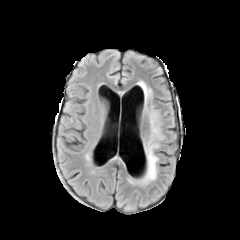
FLAIR MR image.
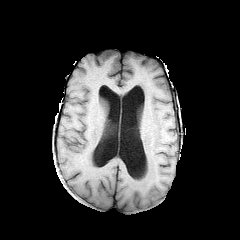
T1-weighted MR image of the same slice.
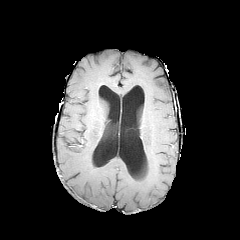
Post-contrast T1-weighted magnetic resonance.
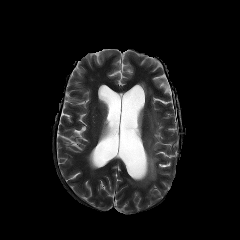
Same slice, T2-weighted MR.
Brain
Annotated regions:
- edema: rect(141, 139, 159, 185); rect(150, 112, 162, 140); rect(141, 82, 149, 93)